Image size 240x240
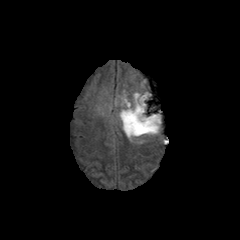
FLAIR magnetic resonance.
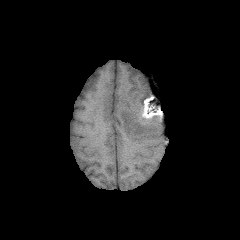
T1-weighted magnetic resonance.
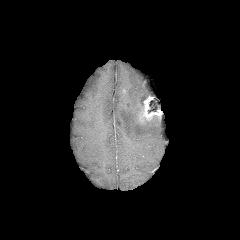
Post-contrast T1-weighted MRI of the same slice.
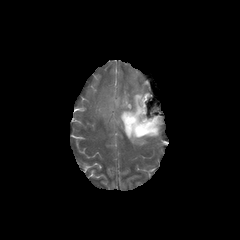
T2-weighted magnetic resonance.
{
  "enhancing_tumor": [
    "142:96:159:120"
  ],
  "non-enhancing_tumor_core": [
    "125:106:160:134",
    "146:98:159:115"
  ],
  "edema": [
    "148:99:156:110",
    "115:87:164:144"
  ]
}